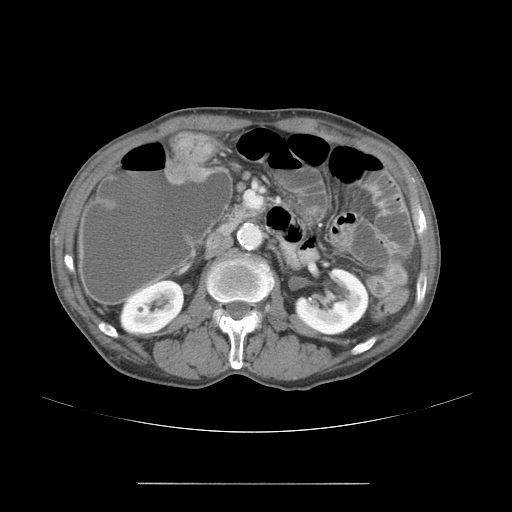 512x512. CT.
The colon tumor lies within <box>165,132,214,184</box>.